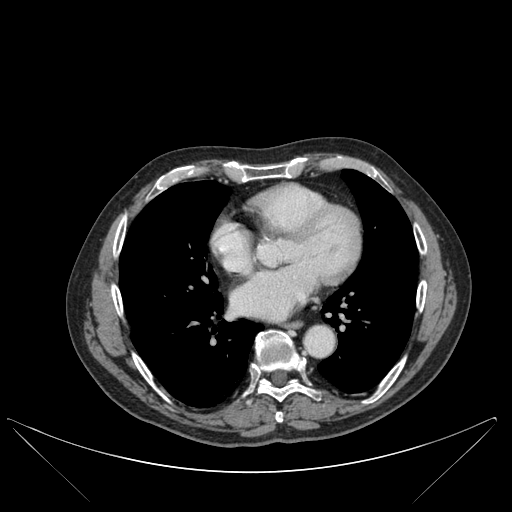

Computed tomography. Chest. Lung at bbox=[317, 169, 418, 392]; bbox=[119, 180, 263, 406].
Bone at bbox=[113, 215, 126, 255]; bbox=[364, 358, 405, 402]; bbox=[416, 281, 426, 310]; bbox=[245, 330, 318, 401]; bbox=[132, 354, 167, 400]; bbox=[154, 166, 192, 191]; bbox=[414, 224, 426, 253]; bbox=[111, 285, 122, 314]; bbox=[275, 412, 282, 421]; bbox=[222, 159, 308, 181].